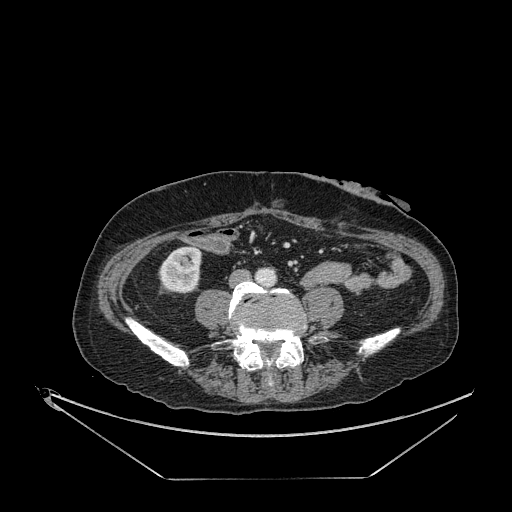 Computed tomography. 512x512 px. Abdomen. {"kidney": ["(x1=160, y1=247, x2=200, y2=292)"]}